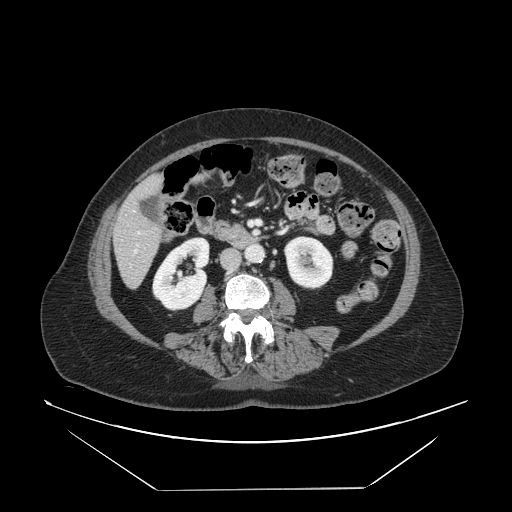

Computed tomography

The pancreas appears at <box>209,221,244,241</box>.